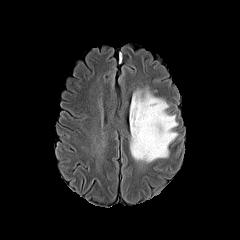
FLAIR MRI.
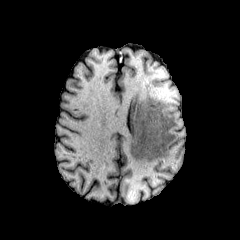
Same slice, T1-weighted magnetic resonance.
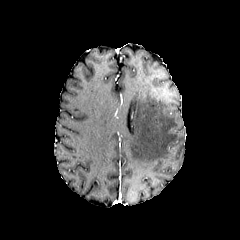
Post-contrast T1-weighted magnetic resonance.
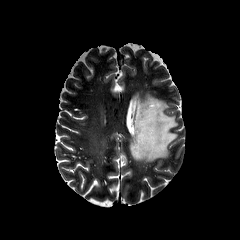
T2-weighted magnetic resonance.
Head
Annotated regions:
- edema: l=130, t=92, r=178, b=162